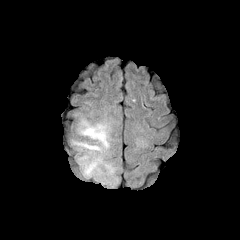
FLAIR MR.
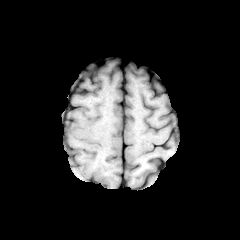
T1-weighted magnetic resonance.
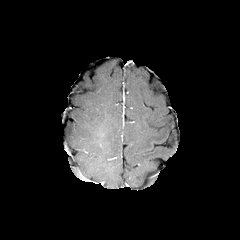
Same slice, post-contrast T1-weighted MR image.
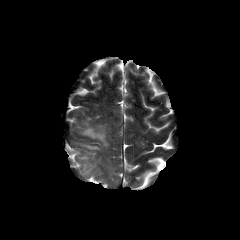
T2-weighted magnetic resonance.
Head.
Edema = l=74, t=117, r=113, b=178.